Image size 512x512. CT image.
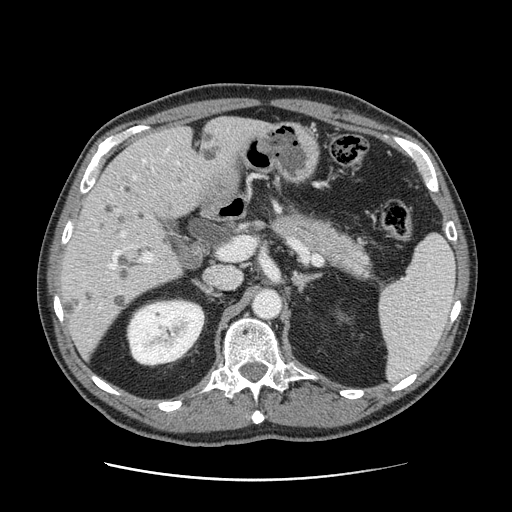

{
  "pancreas": [
    "(x1=271, y1=212, x2=372, y2=281)"
  ]
}